Image size 240x240, Brain, Slice 73 of 155
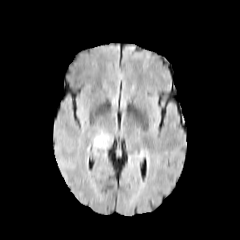
FLAIR magnetic resonance.
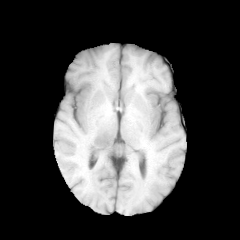
T1-weighted MRI.
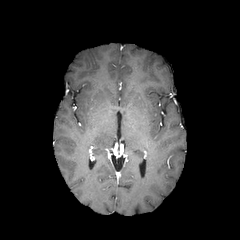
Post-contrast T1-weighted magnetic resonance of the same slice.
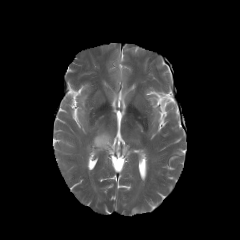
T2-weighted magnetic resonance.
Edema at (94, 135, 110, 147).